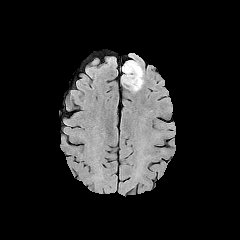
FLAIR MR.
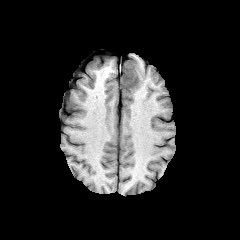
T1-weighted MR.
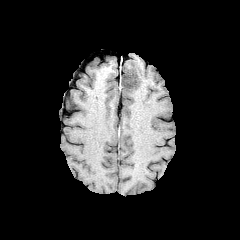
Post-contrast T1-weighted MRI of the same slice.
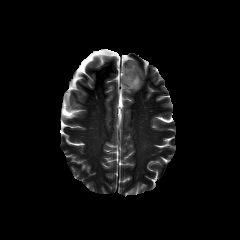
T2-weighted magnetic resonance of the same slice.
Brain
Non-enhancing tumor core at l=122, t=60, r=140, b=89.
Edema at l=130, t=68, r=145, b=91.